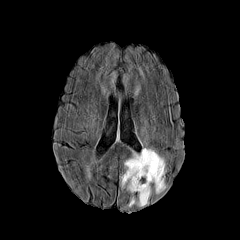
FLAIR MRI.
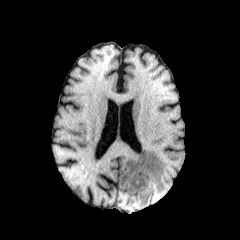
T1-weighted MR image.
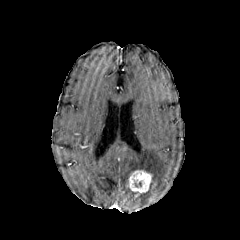
Post-contrast T1-weighted MRI.
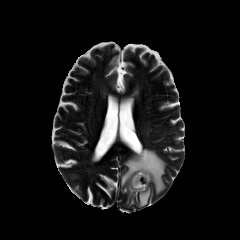
Same slice, T2-weighted MR.
* edema: (124,186,153,209), (119,147,166,193)
* non-enhancing tumor core: (133,179,142,188)
* enhancing tumor: (128,170,152,192)